FLAIR magnetic resonance.
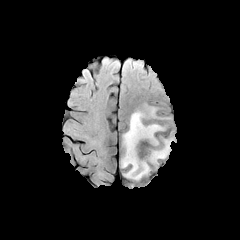
T1-weighted MRI.
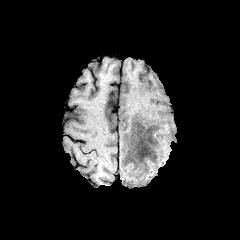
Post-contrast T1-weighted magnetic resonance.
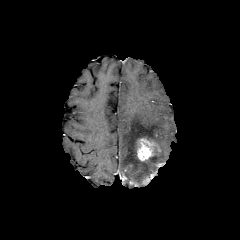
T2-weighted MR.
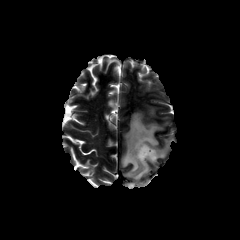
240x240 px, Brain
{"enhancing_tumor": [{"x1": 137, "y1": 138, "x2": 156, "y2": 160}], "edema": [{"x1": 122, "y1": 113, "x2": 162, "y2": 180}, {"x1": 147, "y1": 137, "x2": 174, "y2": 165}], "non-enhancing_tumor_core": [{"x1": 135, "y1": 136, "x2": 157, "y2": 161}]}